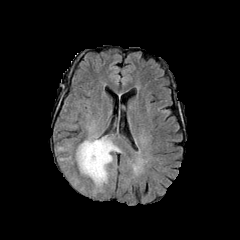
FLAIR magnetic resonance.
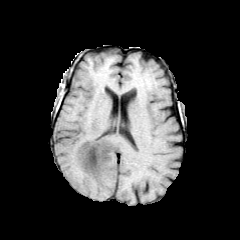
Same slice, T1-weighted MRI.
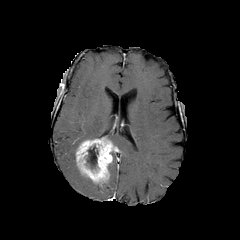
Same slice, post-contrast T1-weighted magnetic resonance.
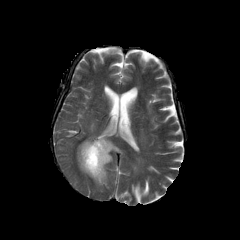
Same slice, T2-weighted magnetic resonance.
Head
Non-enhancing tumor core at [87,146,98,168].
Enhancing tumor at [76,137,118,185].
Edema at [107,150,116,180], [103,134,122,153], [91,183,105,195], [84,117,104,140].